Pelvis; CT 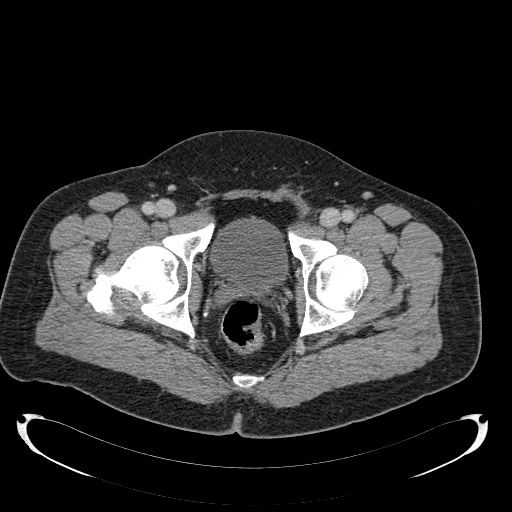 The urinary bladder appears at 209 218 288 304.